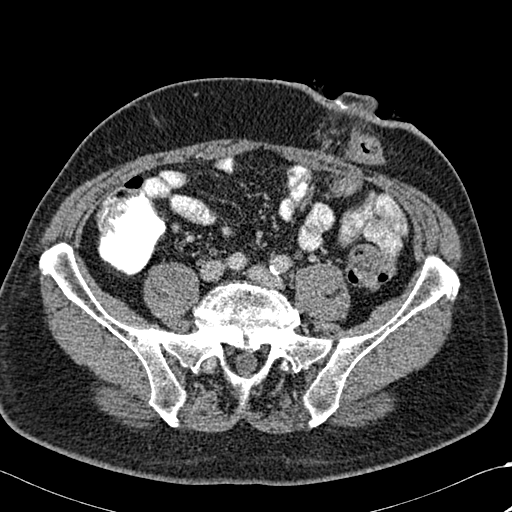 512x512 px | CT slice
bone:
  - 304:256:459:426
  - 40:243:331:426